Abdomen | 512x512 px | CT scan slice

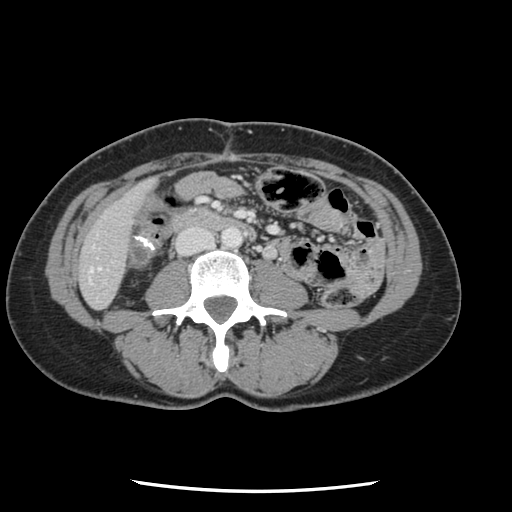 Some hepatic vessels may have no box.
Findings:
• hepatic vessel: box(89, 268, 94, 272)